Computed tomography, Slice 178/537, Field of view 496 mm wide, 0.80 mm slice spacing 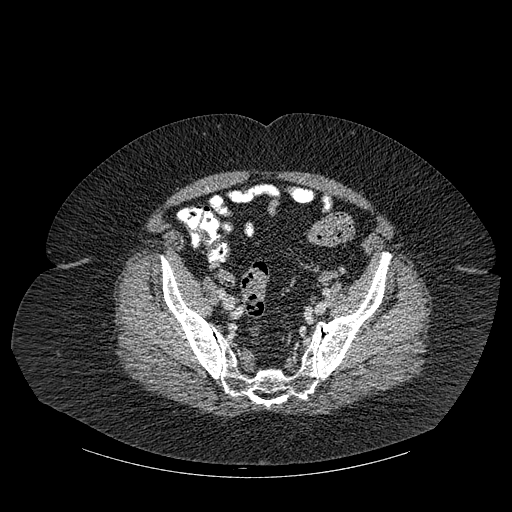

{
  "bone": [
    "bbox(230, 191, 239, 200)",
    "bbox(161, 252, 391, 406)"
  ]
}